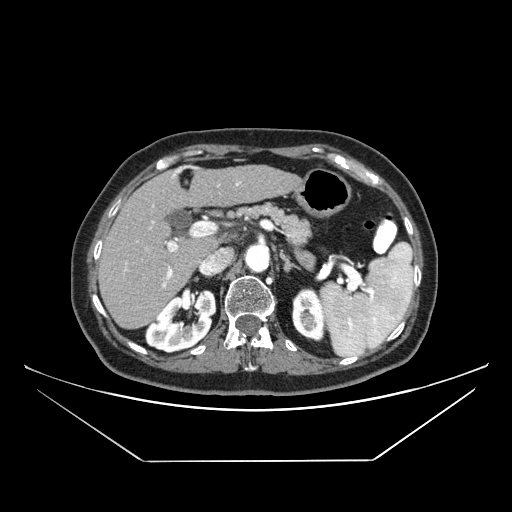

CT. pancreas: box(206, 204, 312, 247)